CT. Field of view 306x306 mm. Slice index 229.

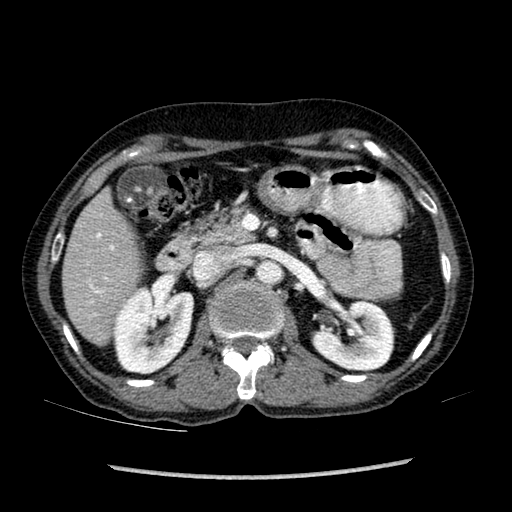
Liver: (63, 207, 137, 335).
Kidney: (314, 302, 392, 369), (114, 281, 192, 372).